CT image

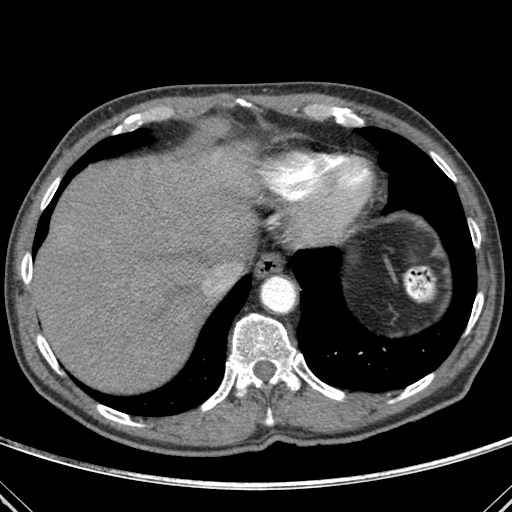
11 bone regions are located at <box>40,178,59,209</box>, <box>237,99,249,106</box>, <box>466,292,483,333</box>, <box>21,253,32,283</box>, <box>201,313,344,411</box>, <box>266,409,272,424</box>, <box>470,221,480,247</box>, <box>96,405,141,426</box>, <box>398,374,433,399</box>, <box>430,152,456,181</box>, <box>37,335,59,373</box>. The liver lies within <box>32,143,253,394</box>. 3 lung regions appear at <box>36,129,153,249</box>, <box>291,127,476,391</box>, <box>72,274,251,416</box>.